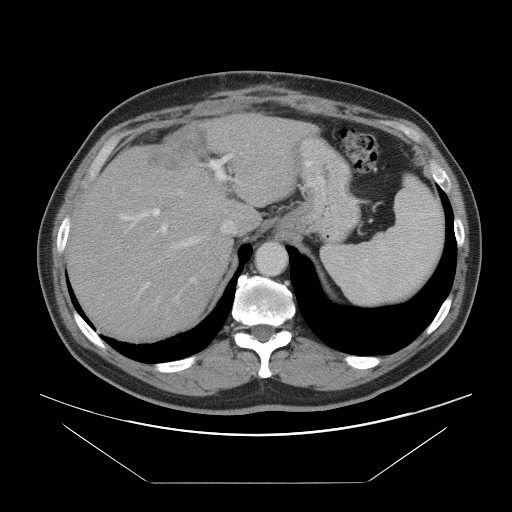 CT
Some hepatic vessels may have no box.
The liver tumor is located at <bbox>150, 129, 208, 170</bbox>. 9 hepatic vessel regions are located at <bbox>204, 155, 229, 179</bbox>, <bbox>155, 299, 159, 303</bbox>, <bbox>232, 177, 238, 181</bbox>, <bbox>175, 294, 178, 301</bbox>, <bbox>139, 282, 149, 294</bbox>, <bbox>119, 208, 159, 226</bbox>, <bbox>176, 244, 180, 246</bbox>, <bbox>156, 224, 166, 232</bbox>, <bbox>190, 277, 195, 281</bbox>.